CT slice | 512x512 px | Field of view 353 mm wide, 1.50 mm slice spacing
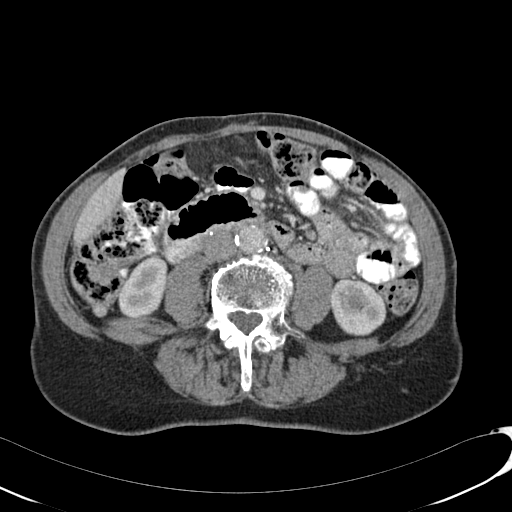 liver: rect(75, 168, 124, 243) | kidney: rect(331, 280, 385, 334); rect(119, 257, 166, 317)